T2-weighted magnetic resonance.
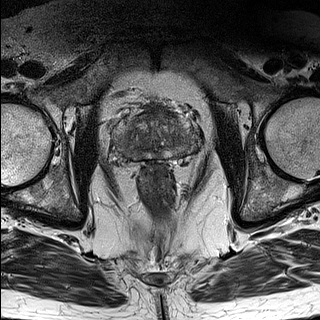
ADC MR image.
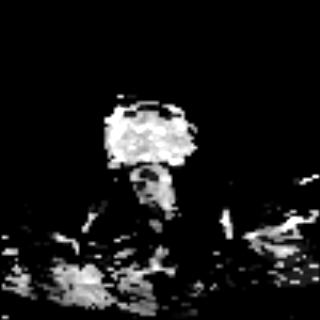
Image size 320x320 | Pelvis
The prostate appears at [114,115,200,162].